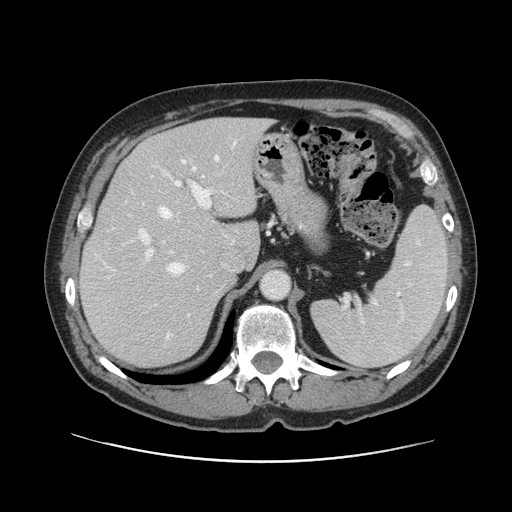

Abdomen; CT image

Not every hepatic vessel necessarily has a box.
<segmentation>
  <hepatic_vessel>(146,248,153,260), (167,333,171,338), (159,206,170,217), (192,167,195,170), (163,171,170,177), (168,263,182,273), (233,141,235,144), (138,229,149,243), (170,251,173,253), (215,156,218,160), (175,181,180,185), (182,160,184,162), (188,180,210,207)</hepatic_vessel>
</segmentation>